Abdomen; CT

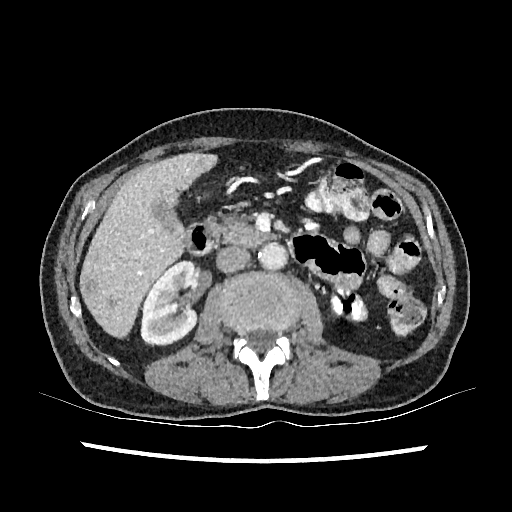

The liver lies within <bbox>82, 153, 215, 335</bbox>. 3 focal liver lesion regions appear at <bbox>85, 281, 97, 293</bbox>, <bbox>151, 200, 173, 232</bbox>, <bbox>109, 299, 116, 305</bbox>. The kidney is at <bbox>141, 262, 196, 344</bbox>.